CT scan slice; Slice 653/908

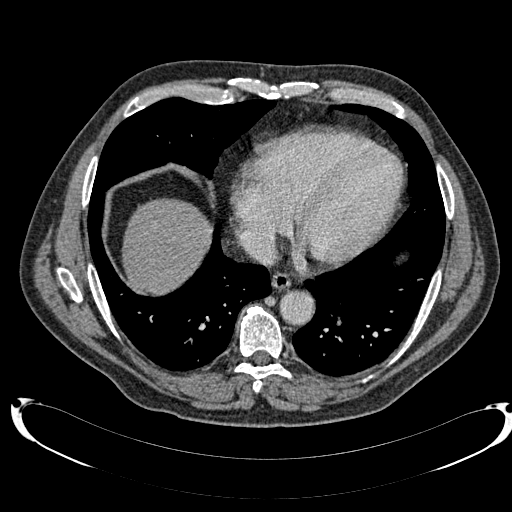 The liver lies within (left=123, top=200, right=208, bottom=292).